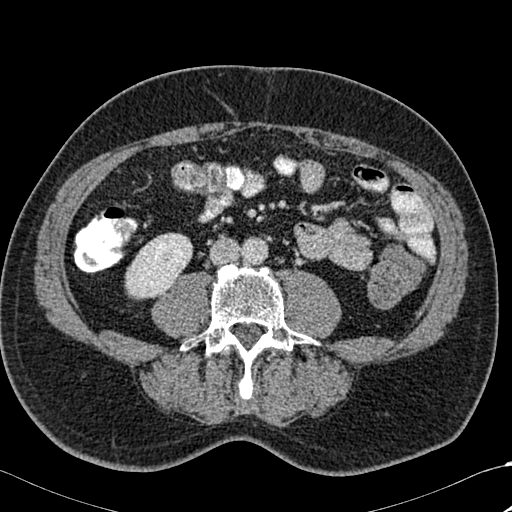

CT scan slice; Abdomen

The kidney appears at bbox(126, 234, 191, 297). The bone is bounded by bbox(182, 264, 313, 399).